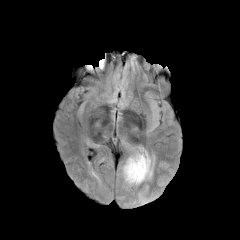
FLAIR MR image.
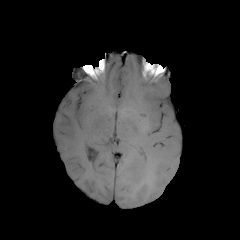
Same slice, T1-weighted MR image.
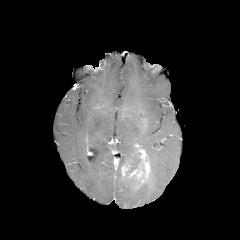
Post-contrast T1-weighted magnetic resonance.
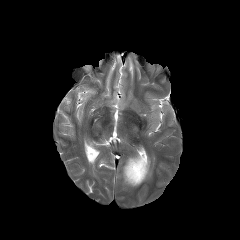
T2-weighted magnetic resonance.
240x240. Brain.
Non-enhancing tumor core — 124:157:141:183.
Enhancing tumor — 130:150:150:188.
Edema — 125:153:141:165.